Slice 50 of 155; Brain; 240x240 px
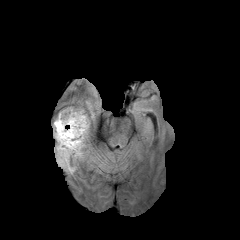
FLAIR magnetic resonance.
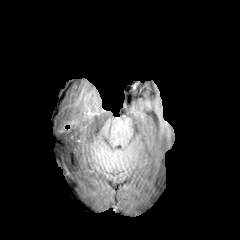
T1-weighted MRI.
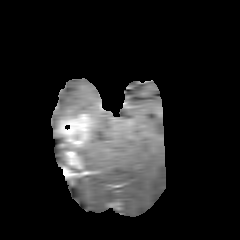
Same slice, post-contrast T1-weighted magnetic resonance.
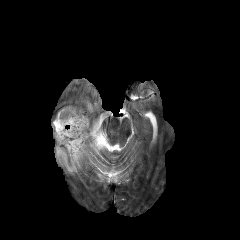
T2-weighted MR image.
{"enhancing_tumor": ["56, 114, 91, 166"], "non-enhancing_tumor_core": ["58, 148, 67, 158"], "edema": ["77, 143, 87, 161", "53, 106, 84, 174"]}